Field of view 700x700 mm, Lower abdomen, Computed tomography, 512x512 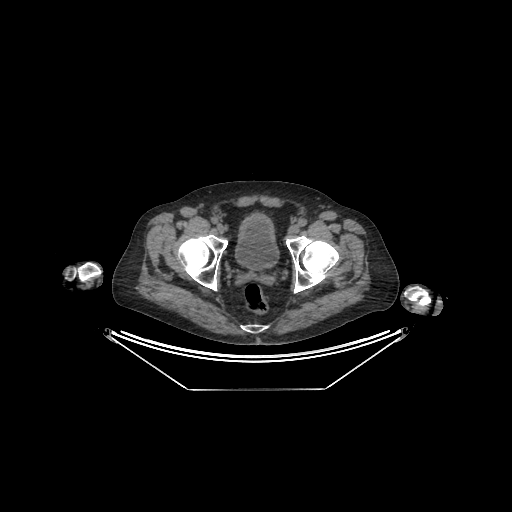 The urinary bladder is bounded by (235, 211, 279, 272).